Image size 320x320
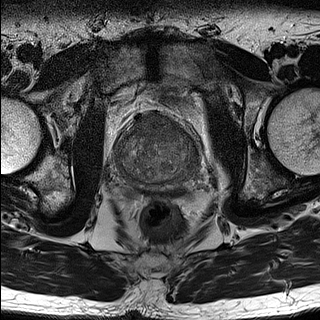
T2-weighted MR.
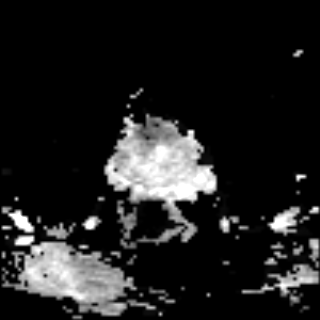
ADC MR image.
{"prostate_peripheral_zone": ["(115, 140, 195, 188)"], "prostate_transition_zone": ["(117, 118, 188, 181)"]}